FLAIR magnetic resonance.
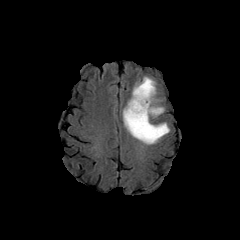
T1-weighted MRI.
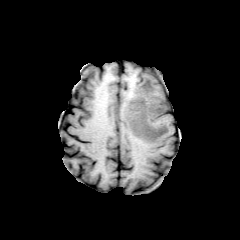
Post-contrast T1-weighted magnetic resonance.
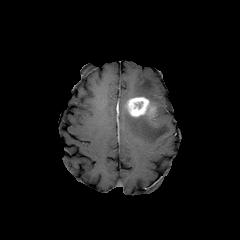
T2-weighted MRI.
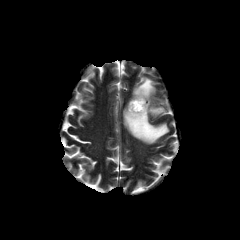
240x240 px | Head
Edema: (122,108,169,144), (157,106,164,115), (130,77,156,105).
Enhancing tumor: (125,97,157,119).